Field of view 240x240 mm.
FLAIR MR.
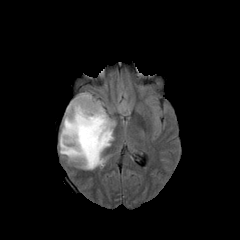
T1-weighted magnetic resonance.
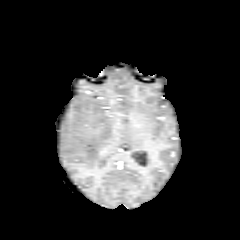
Post-contrast T1-weighted MR image.
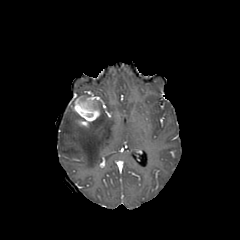
T2-weighted magnetic resonance.
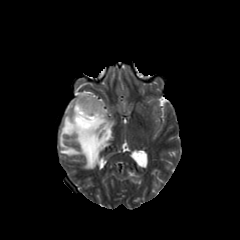
edema: {"x1": 59, "y1": 106, "x2": 115, "y2": 169} | non-enhancing tumor core: {"x1": 73, "y1": 113, "x2": 100, "y2": 125} | enhancing tumor: {"x1": 69, "y1": 96, "x2": 100, "y2": 121}